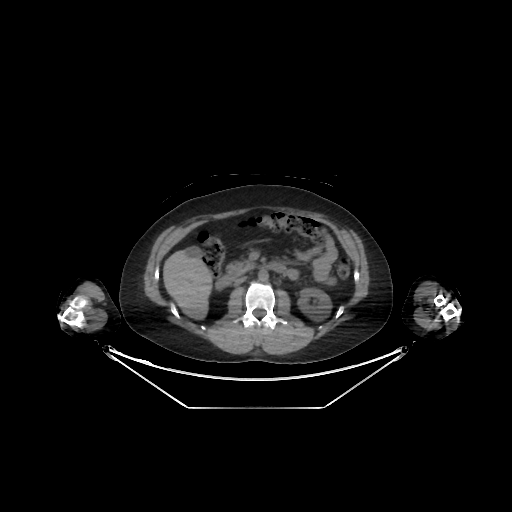
512x512. CT.
The liver is located at 163,247,212,318. The kidney is bounded by 298,287,332,321.